CT slice. Slice 91/119. Image size 512x512. Liver. 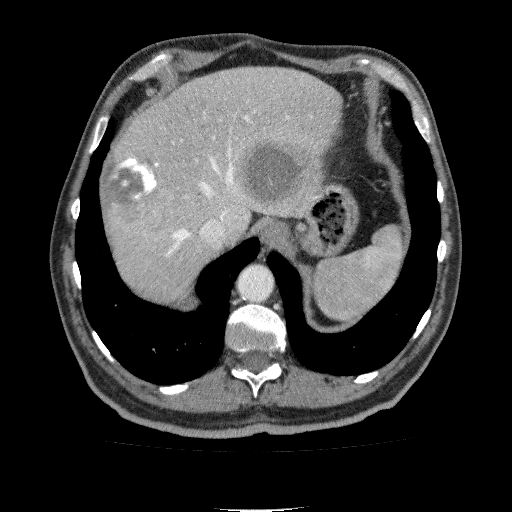

Annotated regions:
* liver lesion: 236,138,313,205; 319,152,326,170; 101,149,160,221
* liver: 104,68,345,307